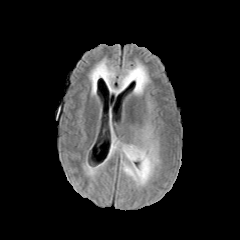
FLAIR MR.
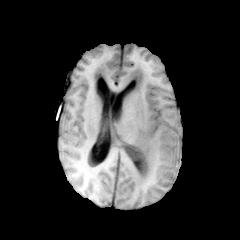
T1-weighted MR of the same slice.
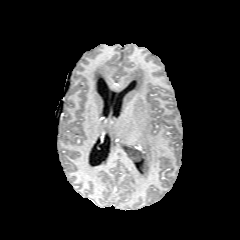
Post-contrast T1-weighted MRI of the same slice.
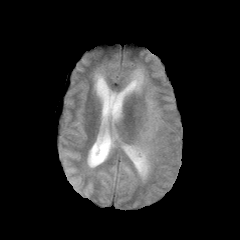
T2-weighted magnetic resonance of the same slice.
240x240
edema: <box>108,130,129,157</box>, <box>112,61,149,95</box>, <box>120,117,158,185</box>, <box>91,67,109,80</box>, <box>147,102,154,115</box> | non-enhancing tumor core: <box>124,144,148,177</box>